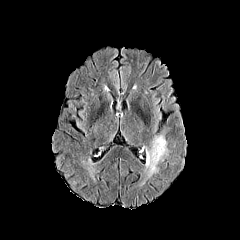
FLAIR MR.
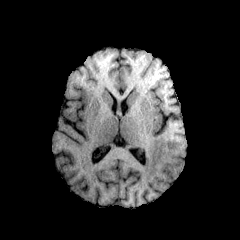
T1-weighted MRI of the same slice.
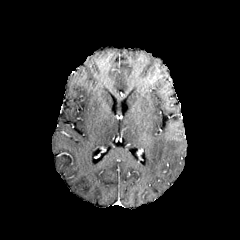
Post-contrast T1-weighted MR image.
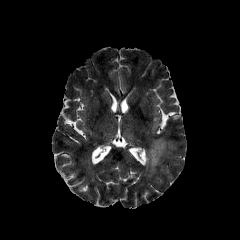
T2-weighted MR image.
Brain, Image size 240x240
Findings:
• edema: box=[145, 136, 166, 175]